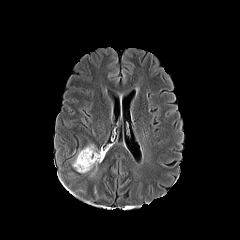
FLAIR magnetic resonance.
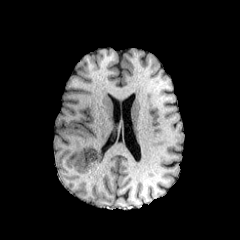
T1-weighted MRI.
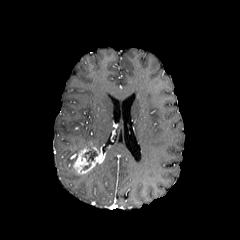
Post-contrast T1-weighted MRI.
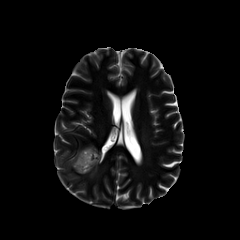
Same slice, T2-weighted MR.
240x240 px
Findings:
- non-enhancing tumor core: (84, 146, 99, 162)
- enhancing tumor: (73, 146, 105, 174)